CT scan slice, Image size 512x512 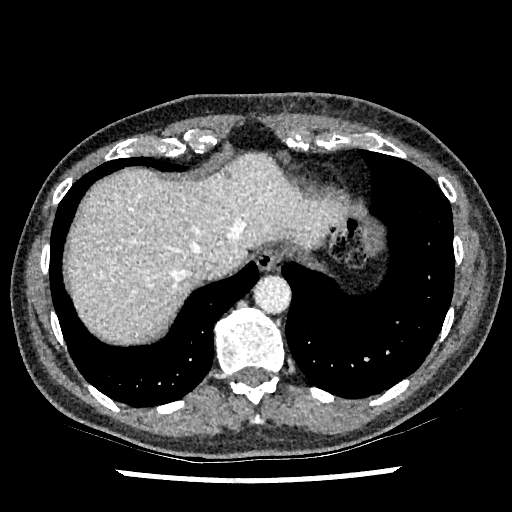

Liver — box=[66, 154, 346, 343].
Liver lesion — box=[224, 170, 232, 178].